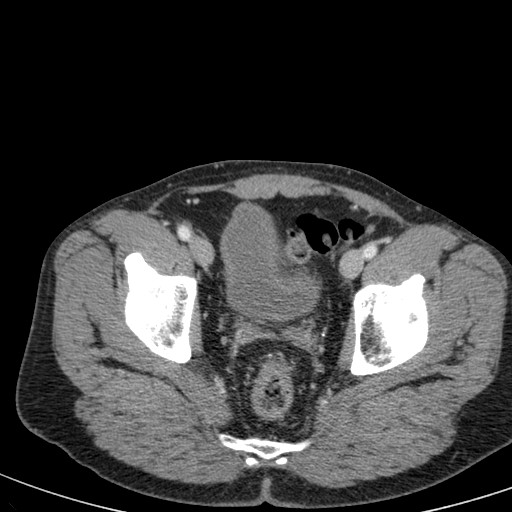

512x512 px; Computed tomography
urinary bladder: (left=221, top=203, right=319, bottom=319)